512x512 px | Field of view 442x442 mm | CT 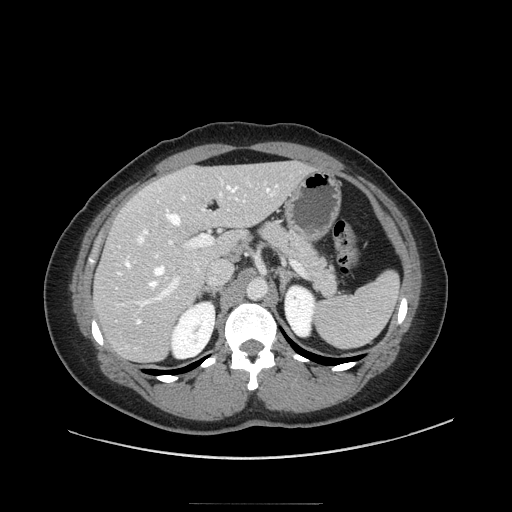
Pancreas = <bbox>254, 218, 339, 298</bbox>.